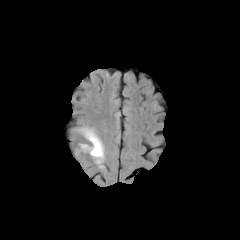
FLAIR magnetic resonance.
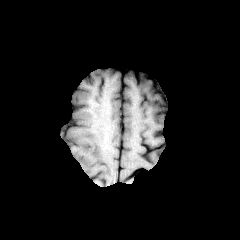
T1-weighted MR image.
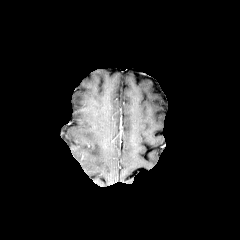
Same slice, post-contrast T1-weighted MR.
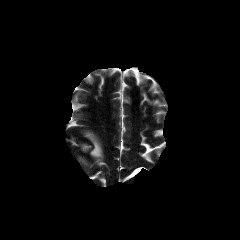
T2-weighted magnetic resonance.
Edema — bbox(82, 131, 103, 157).